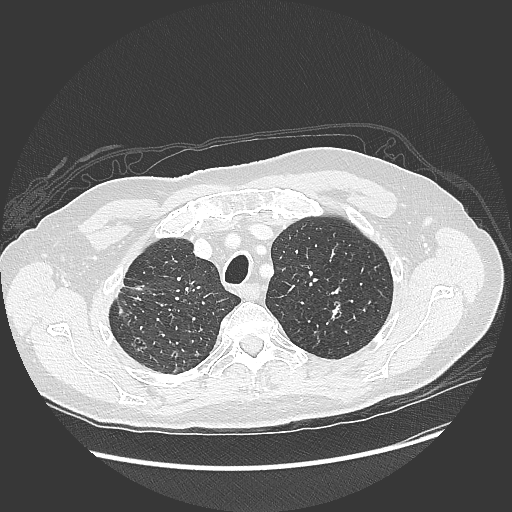 CT image

* lung tumor: left=129, top=284, right=145, bottom=293; left=117, top=298, right=129, bottom=318